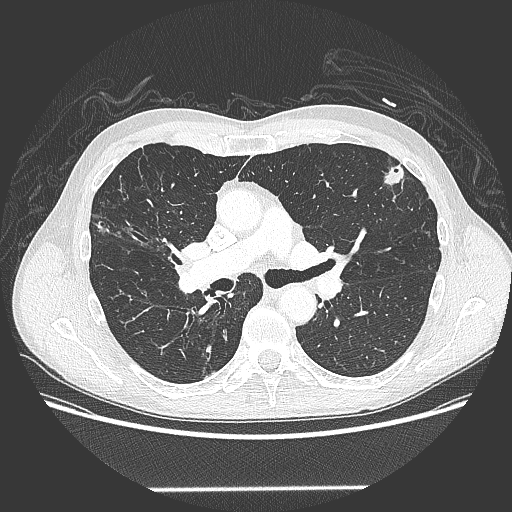

CT
Segmented structures:
* lung tumor: box(382, 163, 405, 188)